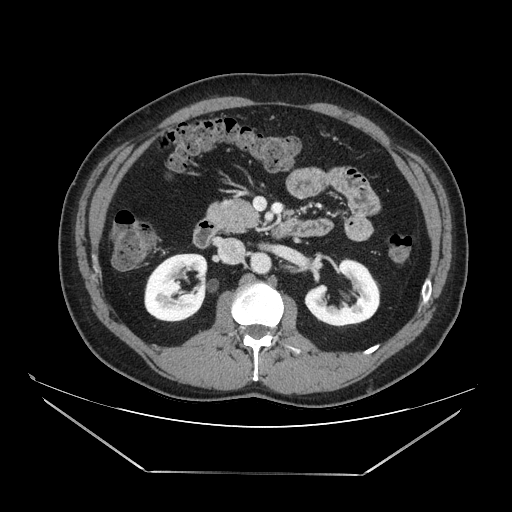

Image size 512x512; CT scan slice; Abdomen
Findings:
- pancreas: bbox(207, 198, 259, 233)